Field of view 240x240 mm; Head; Slice 75/155; 240x240
FLAIR MR.
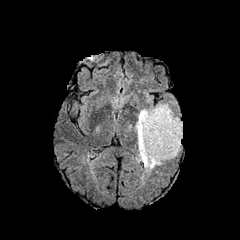
T1-weighted MR.
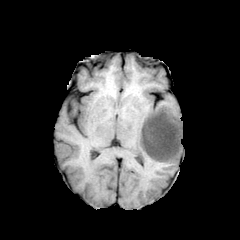
Post-contrast T1-weighted magnetic resonance.
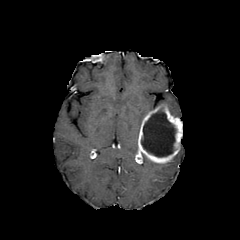
T2-weighted MRI.
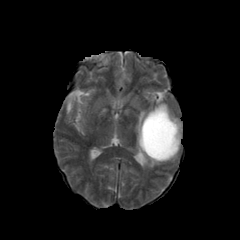
Non-enhancing tumor core = <bbox>142, 111, 175, 156</bbox>.
Enhancing tumor = <bbox>137, 104, 182, 163</bbox>.
Edema = <bbox>134, 106, 156, 149</bbox>, <bbox>143, 158, 163, 171</bbox>.